Image width 469 mm. Slice 117/164. CT slice. 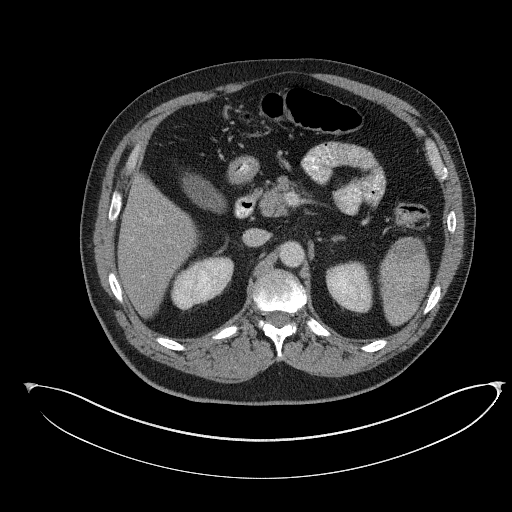

{
  "pancreas": [
    "260,178,290,216"
  ]
}